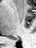
MRI slice. Medial temporal lobe.

The posterior hippocampus is at [12, 38, 14, 39].